Field of view 34 mm wide, 1.00 mm slice spacing | Magnetic resonance

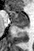 Posterior hippocampus: bounding box bbox=[14, 25, 29, 28].
Anterior hippocampus: bounding box bbox=[6, 9, 29, 24].